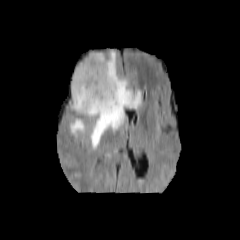
FLAIR magnetic resonance.
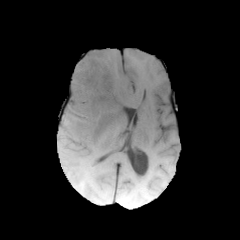
Same slice, T1-weighted magnetic resonance.
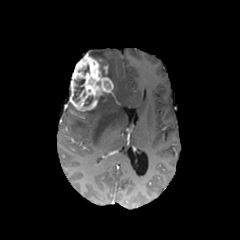
Post-contrast T1-weighted MRI.
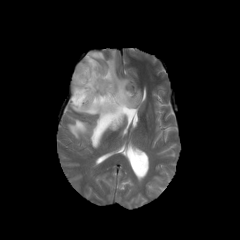
T2-weighted MR.
Image size 240x240
Edema at (x1=69, y1=118, x2=86, y2=135), (x1=69, y1=51, x2=141, y2=147).
Enhancing tumor at (x1=69, y1=53, x2=113, y2=111).
Non-enhancing tumor core at (x1=89, y1=51, x2=111, y2=79), (x1=72, y1=79, x2=84, y2=101), (x1=96, y1=92, x2=111, y2=103), (x1=84, y1=96, x2=92, y2=105).